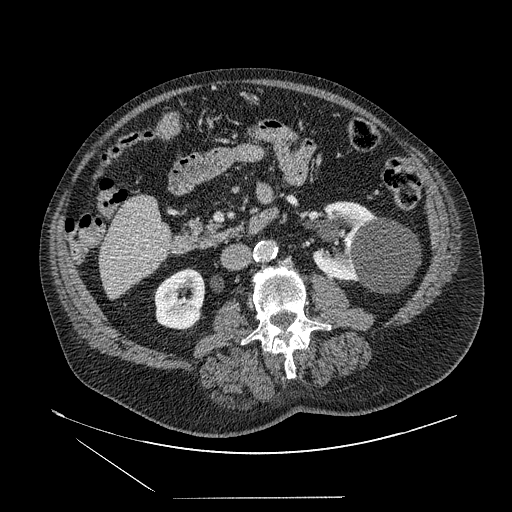
CT | Abdomen
The pancreas is at x1=183 y1=215 x2=227 y2=245.